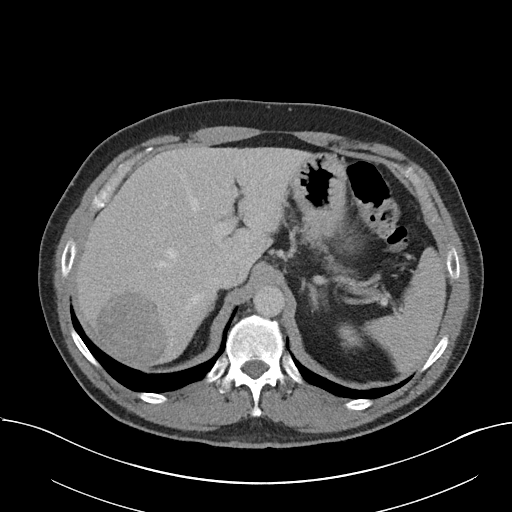 CT scan slice. 512x512 px. Abdomen.

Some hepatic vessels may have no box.
<segmentation partial="true">
  <hepatic_vessel shown="15" total="22">239 273 245 280, 247 254 259 269, 192 294 204 303, 233 188 236 195, 212 287 216 290, 224 281 229 287, 239 182 243 184, 186 188 197 210, 164 229 167 232, 244 218 250 225, 167 332 172 334, 245 245 250 250, 156 261 166 268, 167 248 177 260, 214 219 235 247</hepatic_vessel>
  <liver_tumor>97 292 166 364</liver_tumor>
</segmentation>